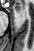

MR image, Medial temporal lobe
<segmentation>
  <anterior_hippocampus>region(15, 4, 20, 11)</anterior_hippocampus>
</segmentation>